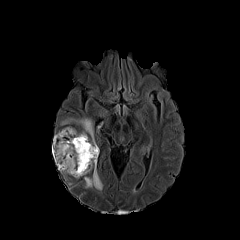
FLAIR MR image.
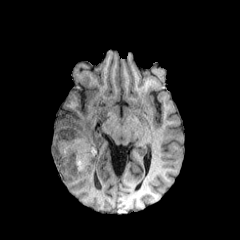
T1-weighted MRI.
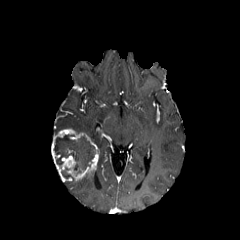
Same slice, post-contrast T1-weighted MRI.
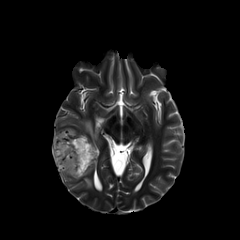
Same slice, T2-weighted magnetic resonance.
enhancing tumor: box(52, 129, 99, 180) | edema: box(70, 117, 94, 141); box(84, 171, 102, 192) | non-enhancing tumor core: box(53, 133, 95, 175)